CT; Slice 440/845; Liver
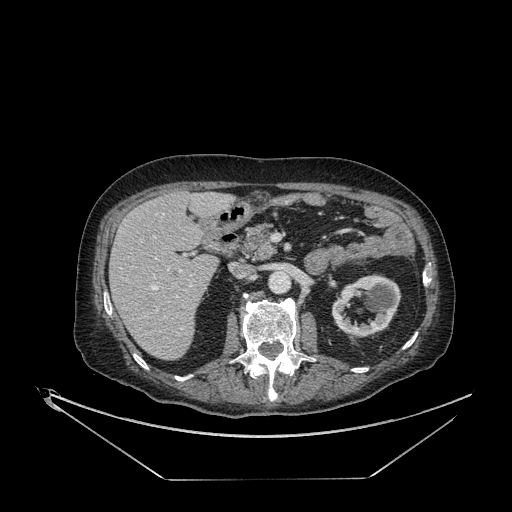
The kidney appears at 332:275:400:336. The liver lies within 110:193:234:359.